Slice 88/155, 240x240 px, Brain
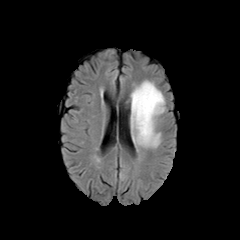
FLAIR MR image.
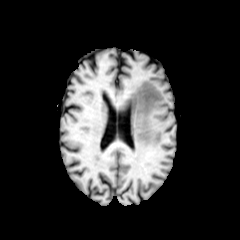
T1-weighted MR.
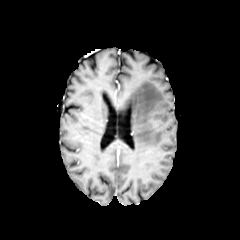
Same slice, post-contrast T1-weighted MR image.
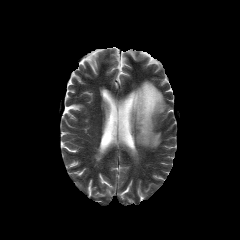
T2-weighted MR image.
Edema at l=131, t=81, r=164, b=146.